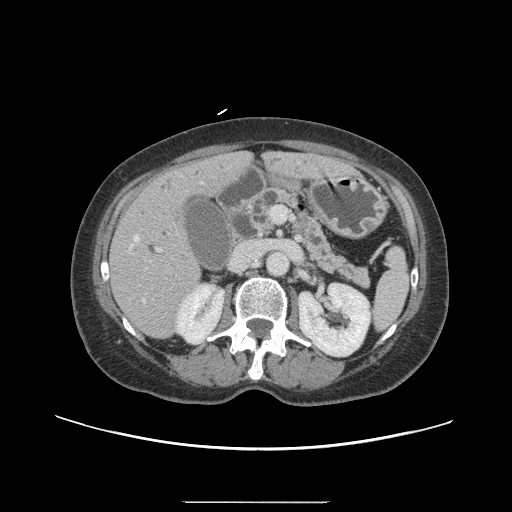

512x512 px. Computed tomography.
pancreas:
  - [250,189,294,232]
  - [305,218,368,286]